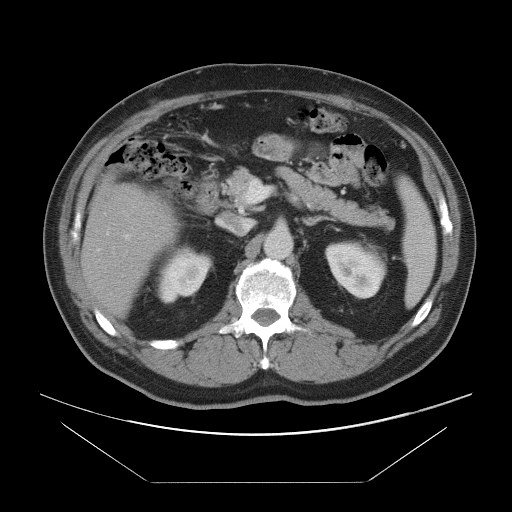
CT. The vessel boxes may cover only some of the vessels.
hepatic_vessel:
  - x1=125 y1=234 x2=129 y2=237